Abdomen. Image width 387 mm. CT. 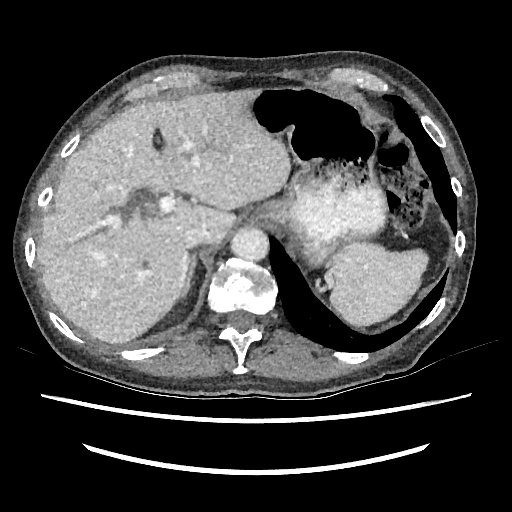 {"liver": ["37, 89, 289, 341"]}